512x512 px | CT slice
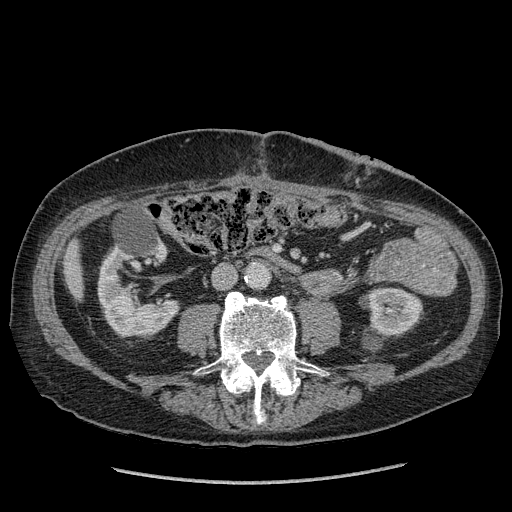
3 kidney regions are bounded by bbox(367, 288, 422, 335); bbox(98, 246, 177, 335); bbox(155, 242, 166, 261). The liver is located at bbox(63, 239, 82, 302).